FLAIR MR.
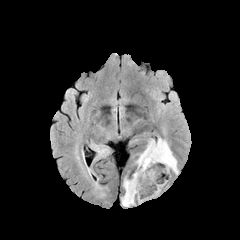
T1-weighted MR.
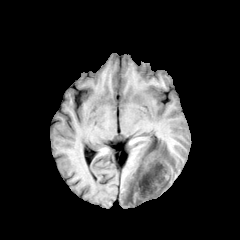
Post-contrast T1-weighted MR.
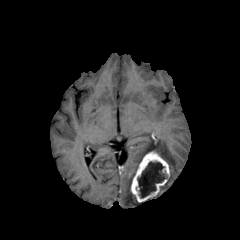
T2-weighted magnetic resonance.
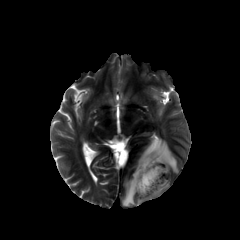
Non-enhancing tumor core: bounding box 138, 162, 167, 197.
Edema: bounding box 122, 173, 141, 206; 156, 137, 178, 173; 135, 138, 154, 167.
Enhancing tumor: bounding box 130, 151, 169, 202.